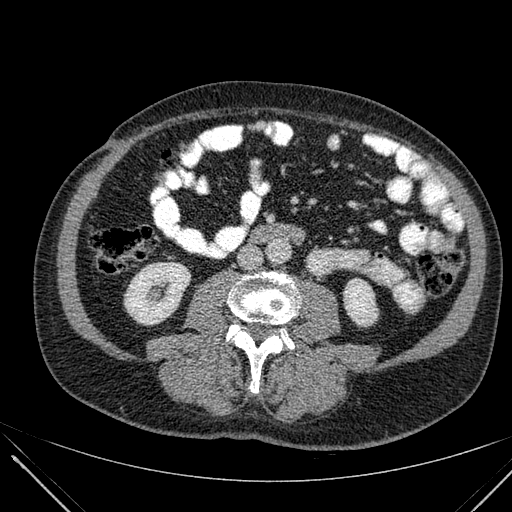 Abdomen. Computed tomography. Kidney at <box>125,262,190,324</box>, <box>344,279,377,325</box>.